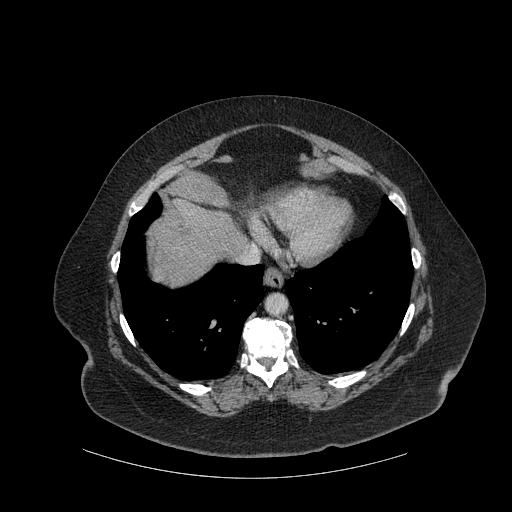 CT image
liver:
  - {"x1": 149, "y1": 198, "x2": 244, "y2": 285}
bone:
  - {"x1": 329, "y1": 371, "x2": 365, "y2": 387}
  - {"x1": 111, "y1": 252, "x2": 119, "y2": 272}
  - {"x1": 241, "y1": 318, "x2": 298, "y2": 387}
  - {"x1": 389, "y1": 194, "x2": 405, "y2": 213}
  - {"x1": 130, "y1": 202, "x2": 141, "y2": 214}
  - {"x1": 412, "y1": 248, "x2": 420, "y2": 268}
  - {"x1": 401, "y1": 304, "x2": 414, "y2": 334}
  - {"x1": 180, "y1": 384, "x2": 210, "y2": 395}
  - {"x1": 120, "y1": 315, "x2": 134, "y2": 345}
lung:
  - {"x1": 285, "y1": 196, "x2": 412, "y2": 373}
  - {"x1": 118, "y1": 193, "x2": 263, "y2": 379}